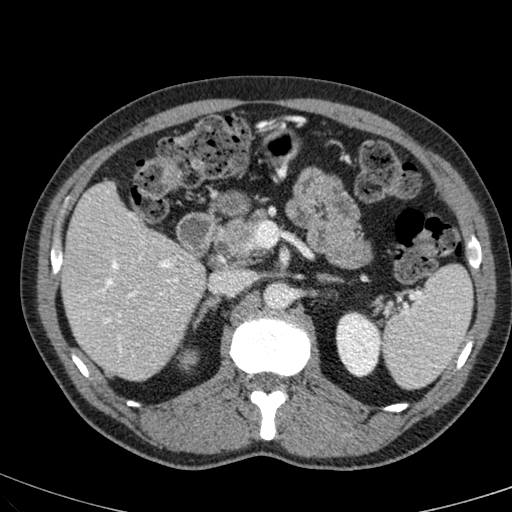
CT; Abdomen

<segmentation>
  <liver>{"x1": 63, "y1": 183, "x2": 205, "y2": 378}</liver>
  <kidney>{"x1": 337, "y1": 314, "x2": 379, "y2": 374}</kidney>
</segmentation>